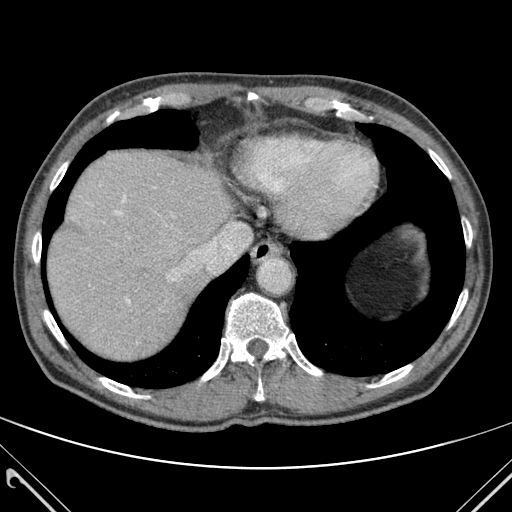 CT scan slice | Image size 512x512

Bone — (x1=50, y1=163, x2=67, y2=189), (x1=107, y1=112, x2=118, y2=121), (x1=430, y1=150, x2=450, y2=177), (x1=202, y1=293, x2=321, y2=380), (x1=44, y1=310, x2=65, y2=346), (x1=32, y1=233, x2=41, y2=262), (x1=247, y1=93, x2=257, y2=99), (x1=463, y1=220, x2=472, y2=245), (x1=255, y1=379, x2=263, y2=400), (x1=100, y1=378, x2=141, y2=397), (x1=449, y1=290, x2=467, y2=326), (x1=369, y1=365, x2=411, y2=387).
Lung — (x1=64, y1=255, x2=249, y2=388), (x1=42, y1=109, x2=198, y2=250), (x1=290, y1=124, x2=465, y2=376).
Liver — (x1=48, y1=151, x2=235, y2=360).